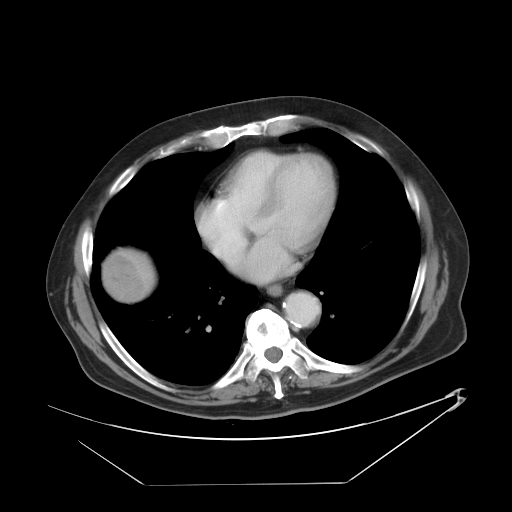 Abdomen. 512x512 px. Computed tomography. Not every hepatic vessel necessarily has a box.
<segmentation>
  <liver_tumor>[102,254,145,301]</liver_tumor>
</segmentation>